FLAIR MR image.
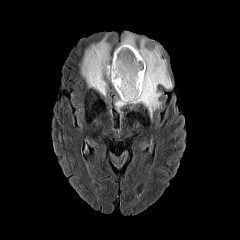
T1-weighted MRI.
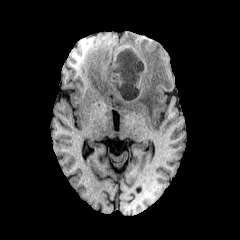
Post-contrast T1-weighted MR image.
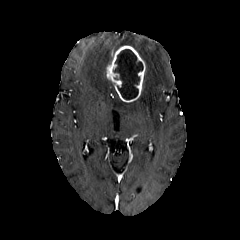
T2-weighted MRI.
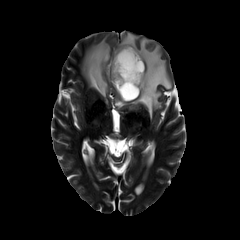
Head. Image size 240x240.
• enhancing tumor: [105, 45, 146, 102]
• non-enhancing tumor core: [114, 49, 142, 99]
• edema: [114, 97, 126, 113], [81, 36, 115, 100], [122, 31, 172, 119]